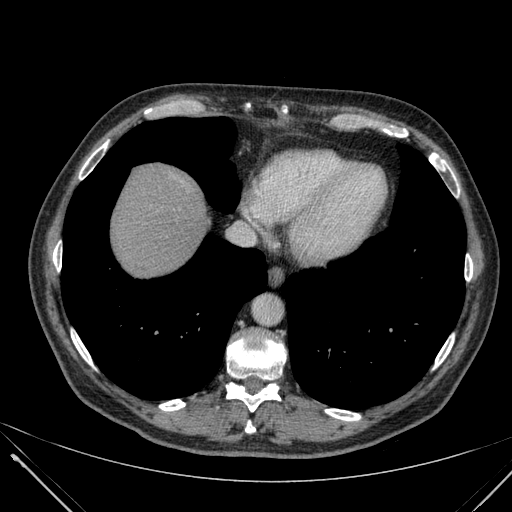 CT
<segmentation>
  <liver>l=112, t=165, r=210, b=276</liver>
</segmentation>